Field of view 240 mm wide, 1.00 mm slice spacing | Brain | Slice index 102
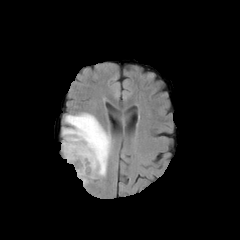
FLAIR MR.
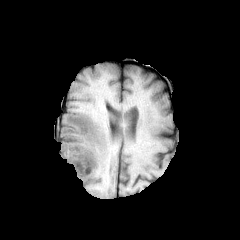
T1-weighted MR.
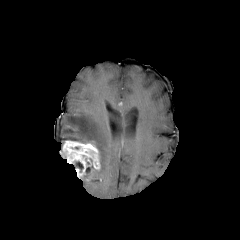
Post-contrast T1-weighted MR of the same slice.
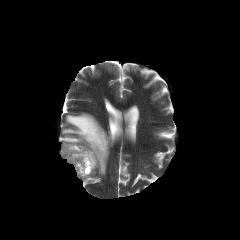
Same slice, T2-weighted MR image.
{"enhancing_tumor": ["bbox(61, 139, 100, 183)"], "edema": ["bbox(62, 113, 110, 175)"]}